FLAIR MR.
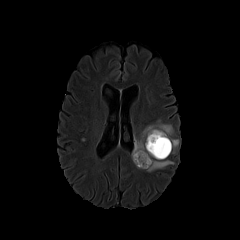
T1-weighted MRI.
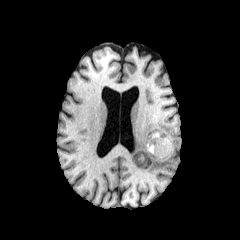
Post-contrast T1-weighted MR image.
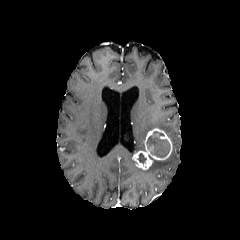
T2-weighted MR image.
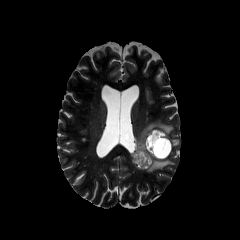
240x240
enhancing tumor: (left=131, top=128, right=172, bottom=169) | edema: (left=134, top=119, right=178, bottom=151), (left=146, top=158, right=174, bottom=172) | non-enhancing tumor core: (left=146, top=136, right=170, bottom=157)